FLAIR MRI.
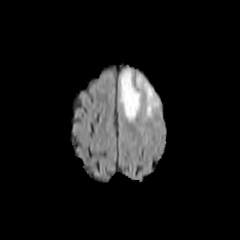
T1-weighted MR image.
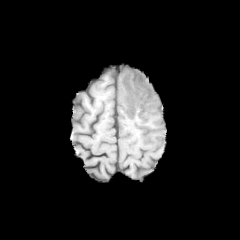
Post-contrast T1-weighted magnetic resonance.
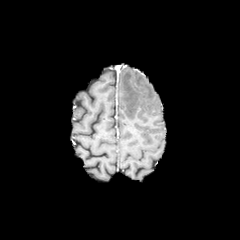
T2-weighted MR.
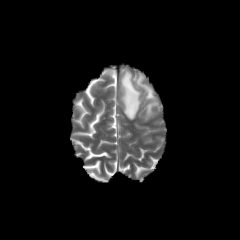
Brain, 240x240 px
edema:
  - 136,78,155,100
  - 120,69,141,121
  - 147,101,158,116